FLAIR MR image.
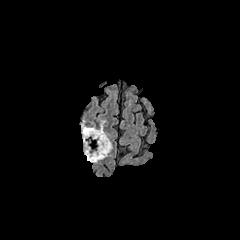
T1-weighted MRI.
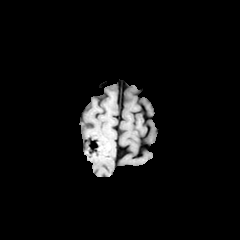
Post-contrast T1-weighted MR image.
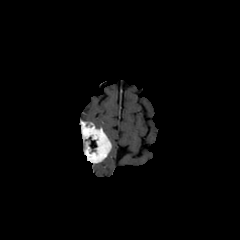
T2-weighted MR image.
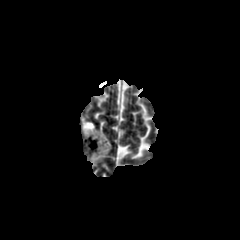
Head
The edema appears at bbox=[95, 120, 105, 131]. The non-enhancing tumor core is located at bbox=[87, 137, 97, 151]. The enhancing tumor is bounded by bbox=[81, 122, 111, 162].